CT slice; 512x512; Field of view 400x400 mm; Chest 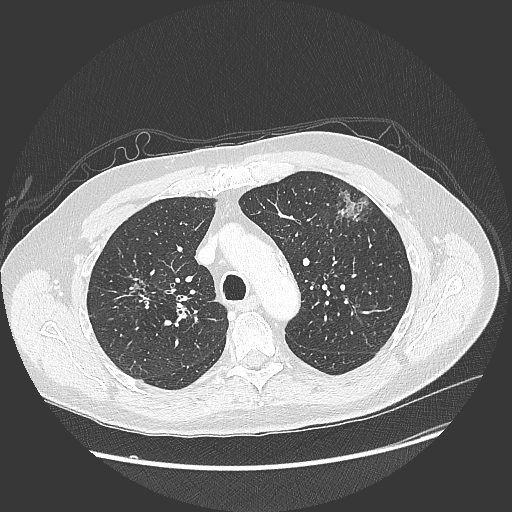

Lung tumor = region(126, 274, 150, 296).